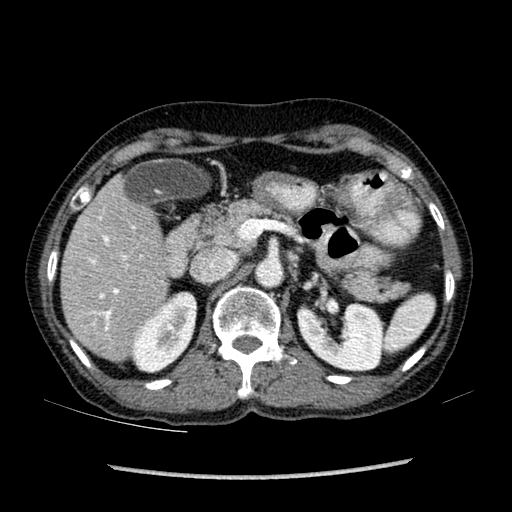
CT scan slice, Image size 512x512

liver:
  - region(61, 177, 165, 357)
kidney:
  - region(132, 293, 195, 371)
  - region(299, 301, 381, 369)